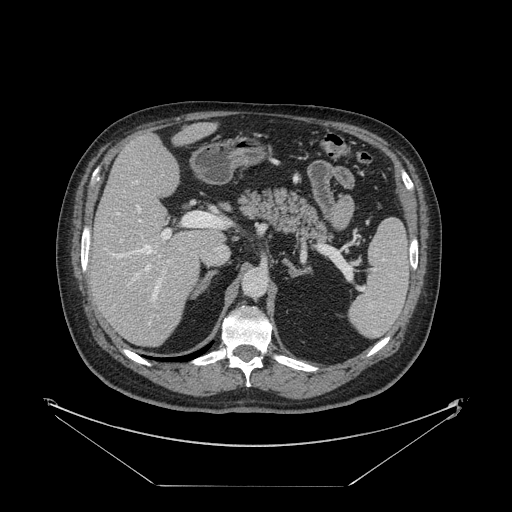
512x512 px, Computed tomography
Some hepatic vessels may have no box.
4 hepatic vessel regions are bounded by <bbox>167, 260, 168, 261</bbox>, <bbox>136, 205, 139, 209</bbox>, <bbox>153, 279, 159, 298</bbox>, <bbox>148, 322, 149, 324</bbox>.